CT image, Slice index 43, Field of view 440 mm wide, 5.00 mm slice spacing 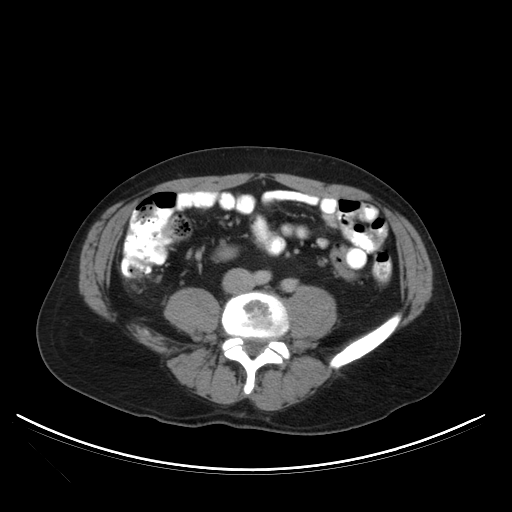
Colon tumor: bounding box (left=131, top=268, right=142, bottom=276).